FLAIR MR image.
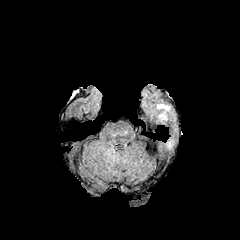
T1-weighted MR image.
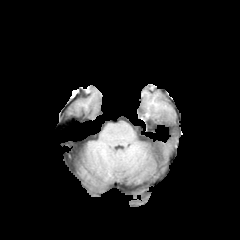
Post-contrast T1-weighted magnetic resonance.
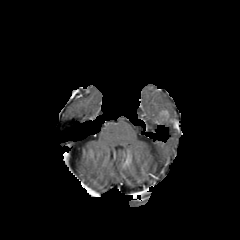
T2-weighted MR.
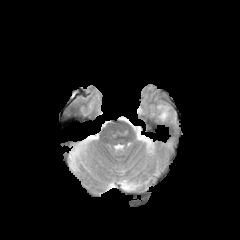
The enhancing tumor is bounded by x1=157, y1=109, x2=179, y2=131. 2 edema regions are located at x1=155, y1=103, x2=175, y2=119; x1=164, y1=140, x2=173, y2=151.